FLAIR MR image.
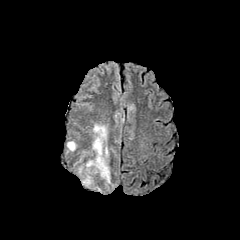
T1-weighted MR image.
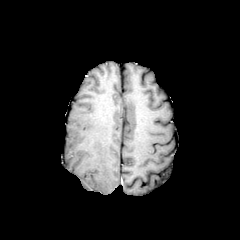
Post-contrast T1-weighted MR image.
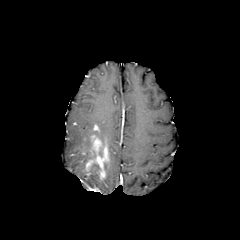
T2-weighted MRI.
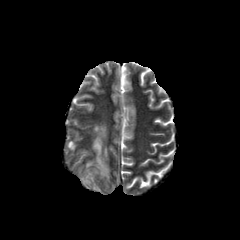
{"edema": ["bbox(92, 158, 100, 172)", "bbox(81, 171, 92, 187)", "bbox(103, 161, 110, 183)", "bbox(93, 124, 107, 155)", "bbox(67, 141, 76, 151)"], "enhancing_tumor": ["bbox(91, 135, 110, 180)", "bbox(86, 160, 93, 170)"]}